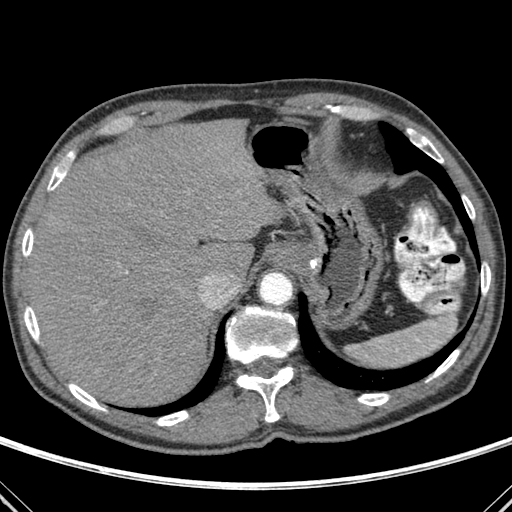
CT scan slice | Liver
bone:
  - 462, 195, 475, 219
  - 481, 263, 490, 295
  - 48, 153, 72, 190
  - 22, 229, 33, 256
  - 408, 129, 443, 162
  - 24, 306, 39, 341
  - 68, 384, 105, 410
  - 237, 367, 292, 422
  - 226, 306, 297, 365
  - 357, 393, 389, 405
  - 156, 411, 188, 426
  - 429, 349, 459, 379
liver:
  - 27, 119, 280, 406
lung:
  - 126, 314, 228, 416
  - 298, 293, 473, 389
  - 378, 122, 476, 255